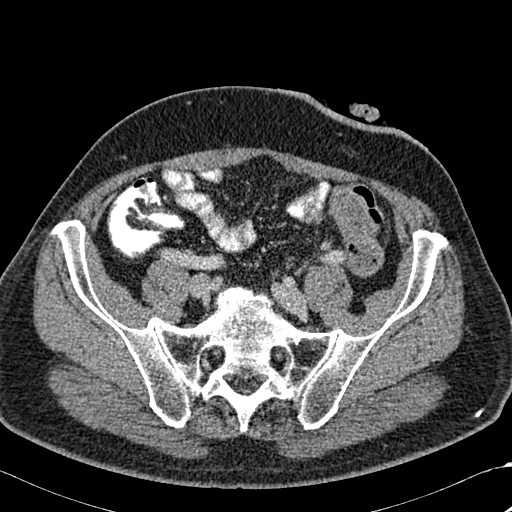
512x512; CT scan slice
Bone at [x1=52, y1=220, x2=446, y2=430].